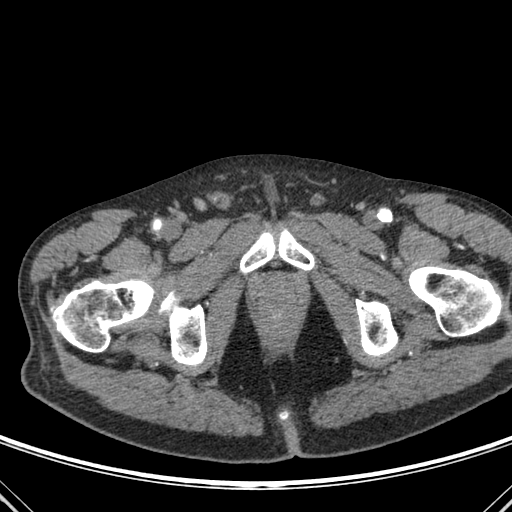
CT image, 512x512

Bone at left=52, top=279, right=207, bottom=365; left=356, top=299, right=397, bottom=356; left=240, top=229, right=314, bottom=272; left=409, top=266, right=506, bottom=336.